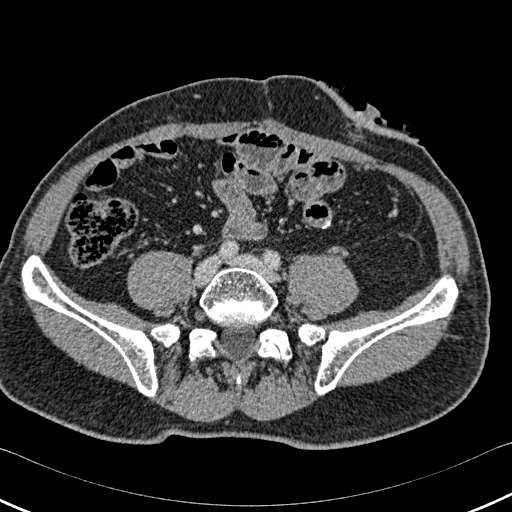 CT slice

Bone = 200 268 277 324, 22 256 157 396, 258 329 291 360, 315 277 457 394, 189 328 215 360, 298 324 327 345, 148 324 179 346.